512x512 px; Computed tomography

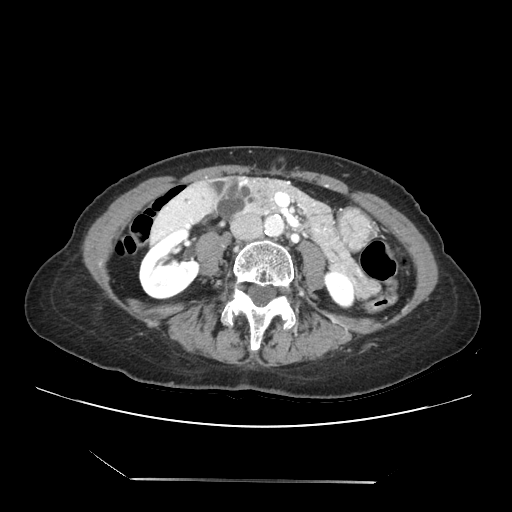

Pancreas at l=216, t=175, r=382, b=301.